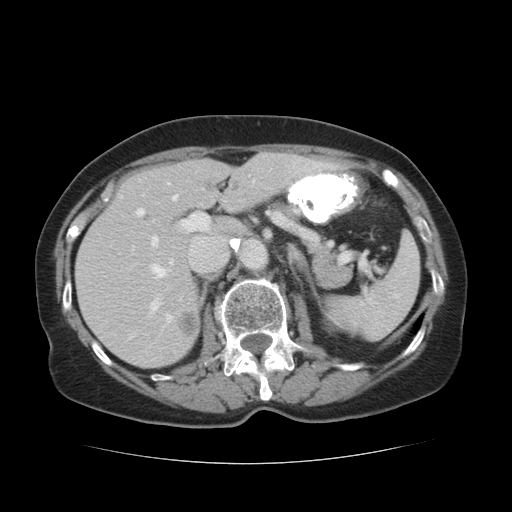
Abdomen; CT slice; Image size 512x512
Liver: bounding box 75, 152, 361, 367.
Hepatic lesion: bounding box 178, 310, 196, 335; 163, 351, 174, 360; 207, 177, 216, 189; 233, 180, 240, 189.
Bone: bounding box 412, 200, 420, 210; 429, 262, 443, 297; 151, 374, 170, 380; 63, 277, 71, 311; 417, 222, 436, 246; 91, 339, 111, 365; 383, 169, 398, 186; 67, 222, 80, 242; 341, 365, 355, 371; 404, 326, 425, 355; 210, 277, 312, 400.